Head.
FLAIR MR image.
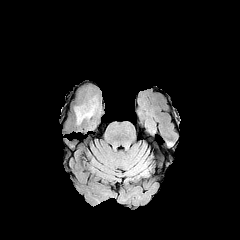
T1-weighted MR.
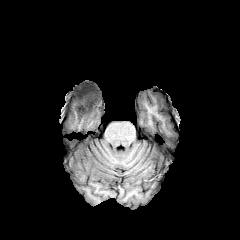
Post-contrast T1-weighted MR image.
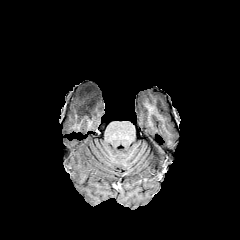
T2-weighted magnetic resonance.
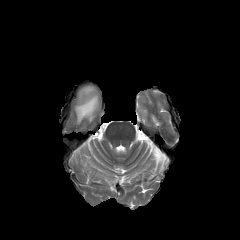
Edema: bounding box x1=75, y1=96, x2=98, y2=123.